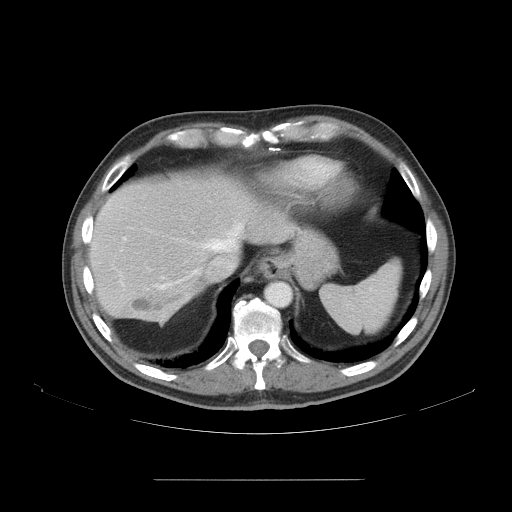
CT scan slice, Abdomen, Image size 512x512

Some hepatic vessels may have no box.
Hepatic vessel at [123, 238, 125, 240], [153, 283, 174, 289], [119, 273, 124, 286], [214, 261, 233, 266], [192, 221, 241, 251], [175, 279, 184, 282], [185, 277, 187, 278], [188, 269, 198, 276].
Liver tumor at [131, 290, 189, 314].